CT slice

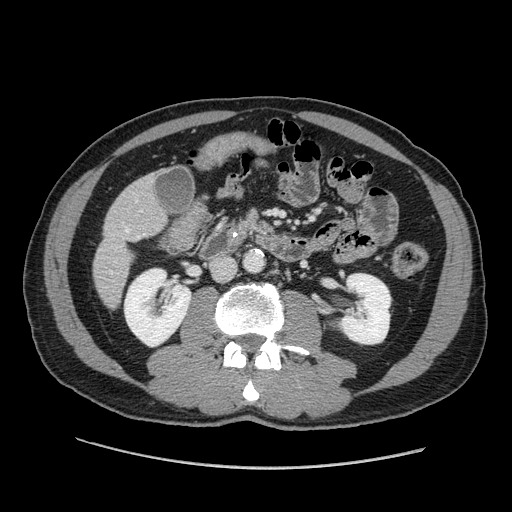
<segmentation>
  <pancreas>region(234, 207, 276, 243)</pancreas>
</segmentation>